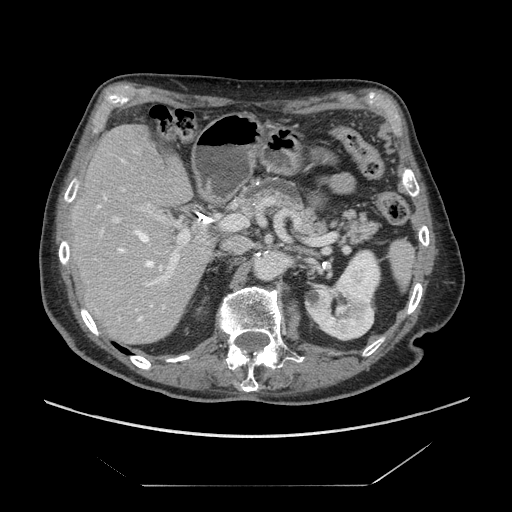
512x512 px, CT image
Pancreas: bounding box 222, 174, 383, 247.